FLAIR MR.
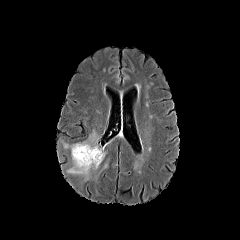
T1-weighted MRI.
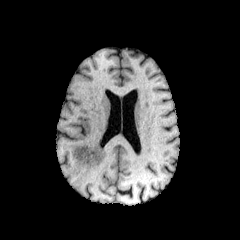
Post-contrast T1-weighted MRI.
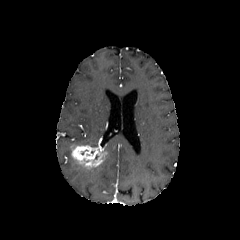
T2-weighted MRI.
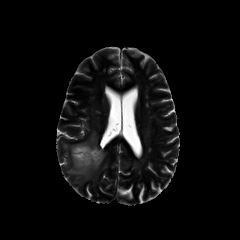
<segmentation>
  <edema>[x1=66, y1=157, x2=99, y2=180], [x1=63, y1=130, x2=98, y2=153]</edema>
  <enhancing_tumor>[x1=71, y1=138, x2=106, y2=169]</enhancing_tumor>
</segmentation>